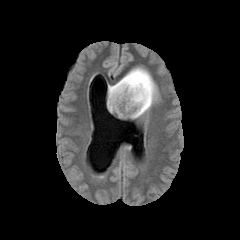
FLAIR MR image.
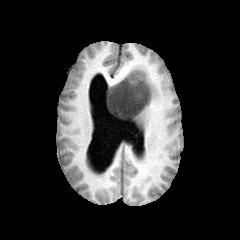
T1-weighted magnetic resonance.
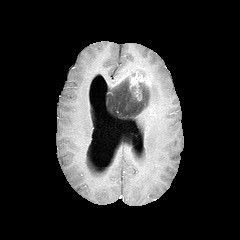
Post-contrast T1-weighted magnetic resonance.
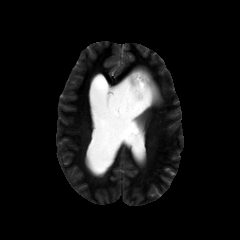
T2-weighted MR image of the same slice.
Brain
<segmentation>
  <non-enhancing_tumor_core>107,78,151,122</non-enhancing_tumor_core>
  <edema>125,64,163,120</edema>
  <enhancing_tumor>113,68,152,101</enhancing_tumor>
</segmentation>